Abdomen, CT image, Slice index 97

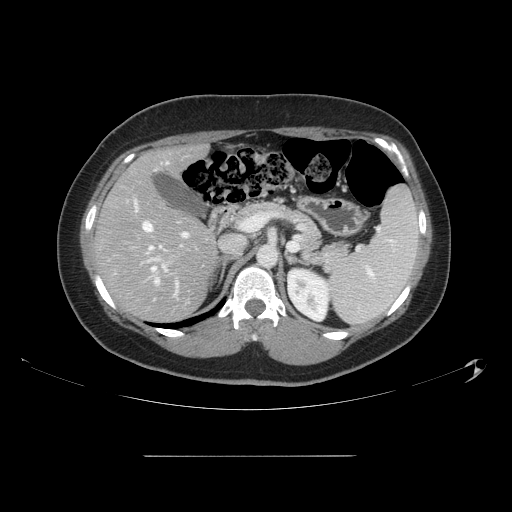 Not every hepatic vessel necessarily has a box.
10 hepatic vessel regions appear at [162, 264, 167, 271], [149, 246, 152, 249], [143, 222, 151, 231], [159, 245, 161, 247], [152, 267, 155, 270], [175, 288, 177, 293], [147, 260, 149, 261], [135, 200, 137, 211], [182, 232, 187, 237], [155, 278, 158, 284].